FLAIR MR.
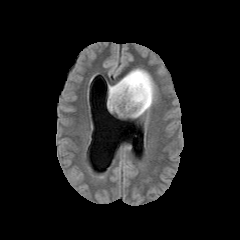
T1-weighted MR image.
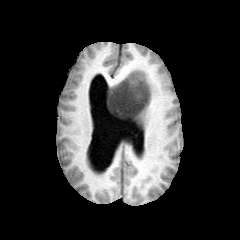
Post-contrast T1-weighted MRI.
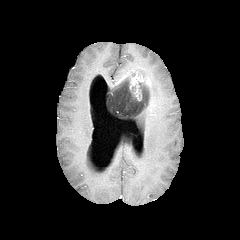
T2-weighted magnetic resonance.
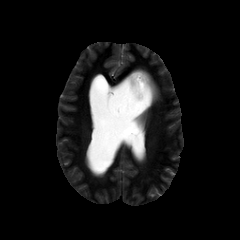
Brain
<segmentation>
  <edema>124:66:161:119</edema>
  <enhancing_tumor>127:70:152:101</enhancing_tumor>
  <non-enhancing_tumor_core>107:79:150:121</non-enhancing_tumor_core>
</segmentation>